CT slice. Slice 82 of 95.
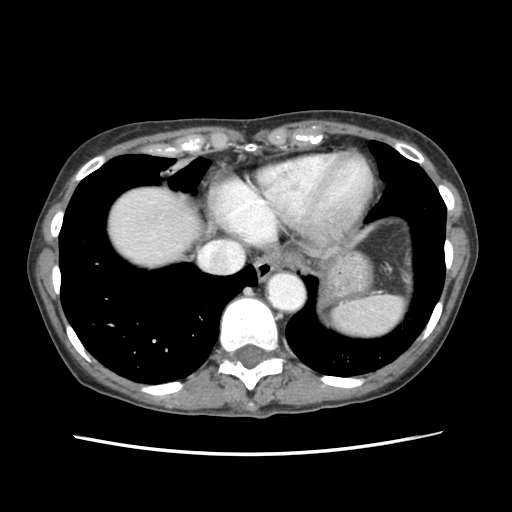 spleen: 330 295 406 340